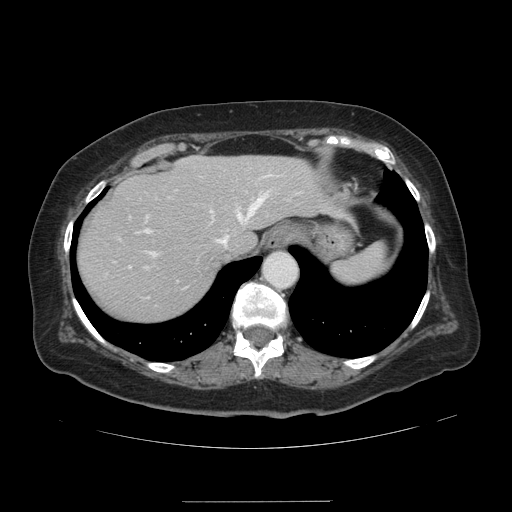
Liver | CT slice
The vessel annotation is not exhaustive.
Annotated regions:
• hepatic vessel: 210 209 212 216, 144 228 149 231, 145 266 147 267, 236 194 264 221, 216 237 226 242, 148 251 155 255